Slice 251 of 391; Abdomen; Field of view 338 mm wide, 1.20 mm slice spacing; CT scan slice
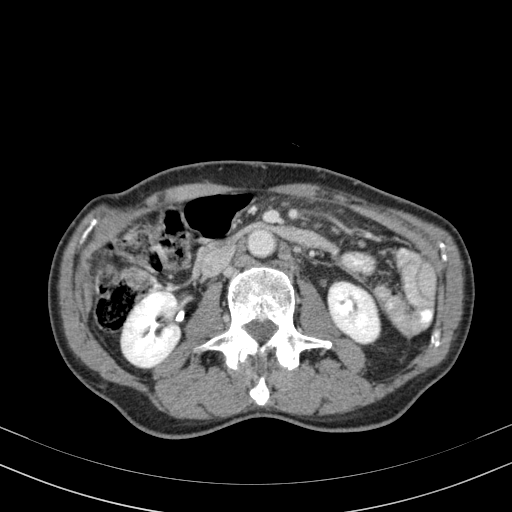

{"kidney": ["left=122, top=292, right=179, bottom=366", "left=328, top=282, right=378, bottom=342"]}